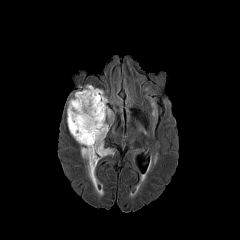
FLAIR magnetic resonance.
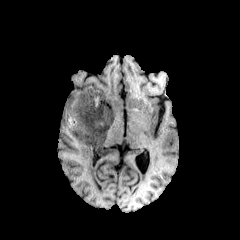
T1-weighted MRI of the same slice.
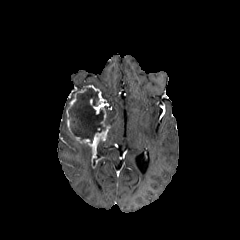
Post-contrast T1-weighted magnetic resonance.
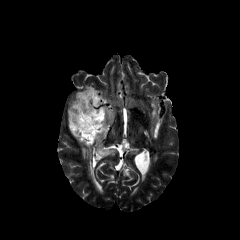
T2-weighted magnetic resonance of the same slice.
Head
{"enhancing_tumor": ["box(66, 93, 109, 168)", "box(77, 84, 109, 120)"], "non-enhancing_tumor_core": ["box(65, 89, 109, 142)"], "edema": ["box(97, 139, 119, 157)", "box(106, 110, 114, 124)", "box(82, 146, 91, 160)"]}